512x512 px; Computed tomography; Field of view 700 mm wide, 2.50 mm slice spacing 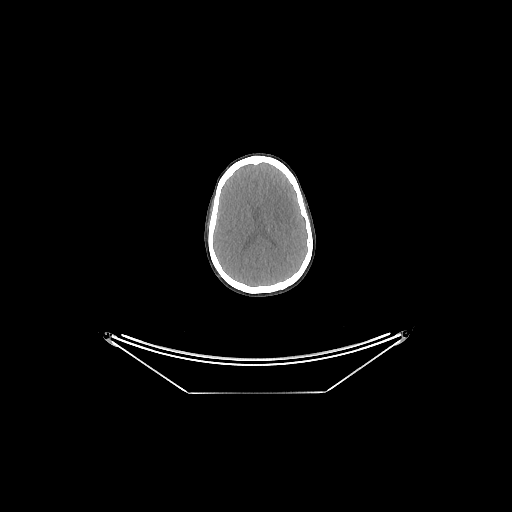

Segmented structures:
• brain: x1=213 y1=162 x2=307 y2=286